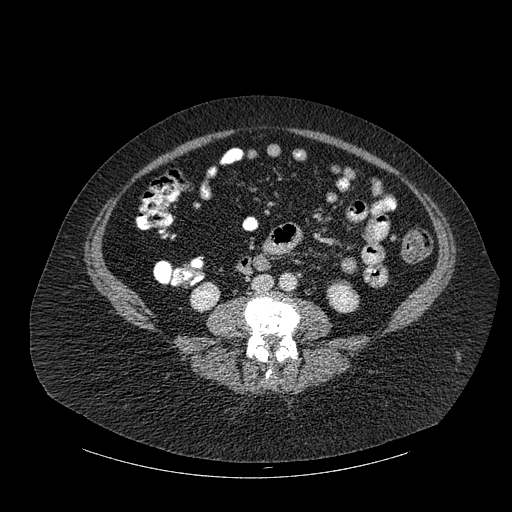 CT slice
2 kidney regions appear at [328, 284, 357, 311], [190, 282, 219, 311]. 2 bone regions are located at [266, 366, 272, 378], [244, 295, 299, 365].